CT scan slice | Slice index 440

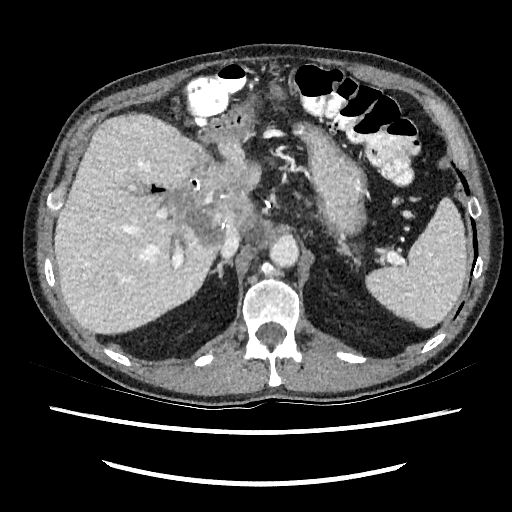
Liver: bounding box 54, 114, 219, 332; 191, 178, 200, 188; 219, 141, 260, 200.
Hepatic lesion: bounding box 158, 151, 255, 244.